FLAIR MR.
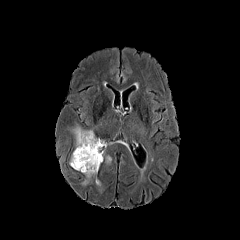
T1-weighted MRI.
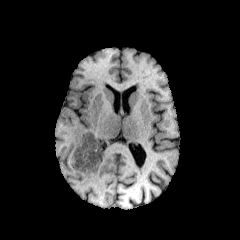
Post-contrast T1-weighted MRI.
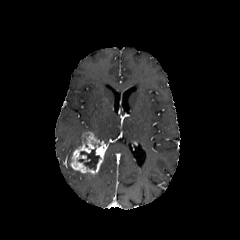
T2-weighted magnetic resonance.
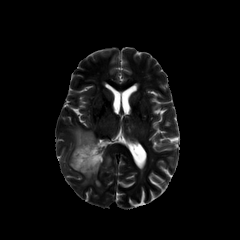
Brain
edema:
  - (72,125,87,152)
  - (81,172,96,184)
non-enhancing_tumor_core:
  - (79,149,99,169)
enhancing_tumor:
  - (70,131,106,175)